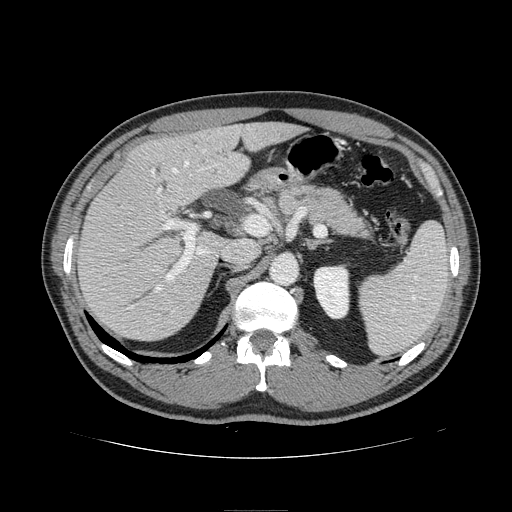 CT slice
pancreas:
  - x1=279 y1=187 x2=371 y2=237